CT; Slice index 94

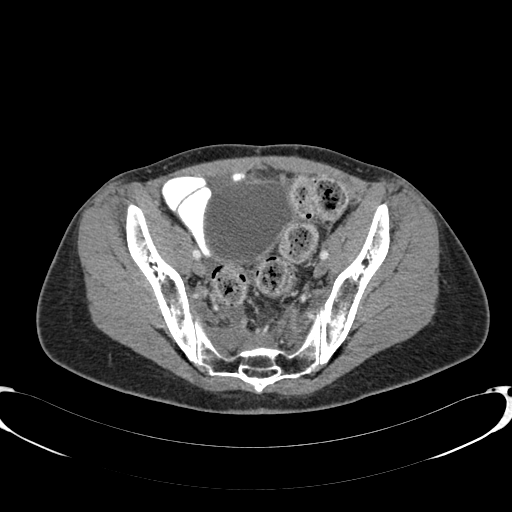
The urinary bladder appears at x1=206, y1=183, x2=291, y2=261.